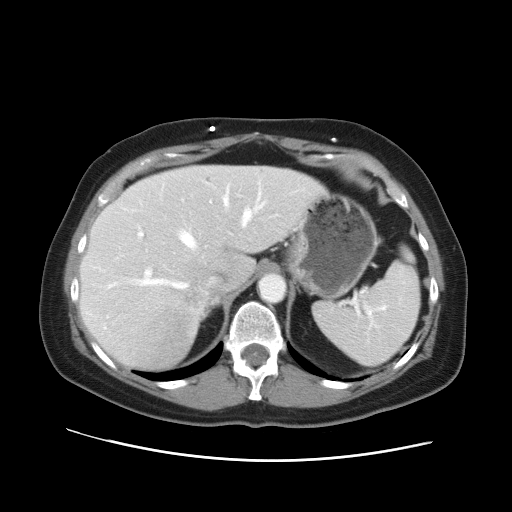
CT. Abdomen. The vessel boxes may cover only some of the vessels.
Findings:
• liver tumor: (left=184, top=276, right=206, bottom=306)
• hepatic vessel: (left=273, top=214, right=278, bottom=216), (left=131, top=209, right=135, bottom=211), (left=137, top=225, right=141, bottom=235), (left=177, top=229, right=197, bottom=249), (left=258, top=179, right=261, bottom=190), (left=133, top=269, right=183, bottom=288), (left=241, top=193, right=266, bottom=227), (left=109, top=284, right=113, bottom=287)